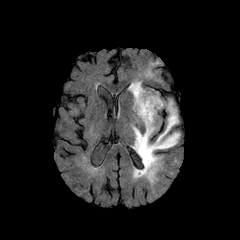
FLAIR MR.
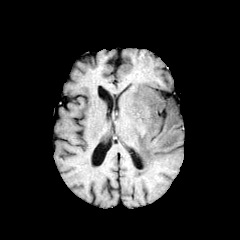
T1-weighted magnetic resonance.
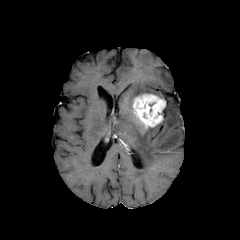
Post-contrast T1-weighted magnetic resonance.
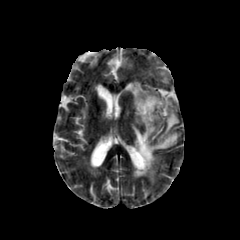
T2-weighted magnetic resonance of the same slice.
Image size 240x240, Brain
Enhancing tumor: l=132, t=93, r=166, b=129.
Edema: l=130, t=99, r=180, b=181; l=128, t=81, r=151, b=98.